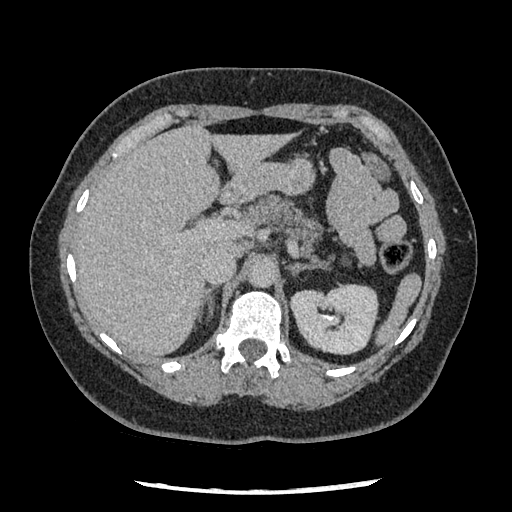
Computed tomography
The pancreas is at [247,195,323,264].